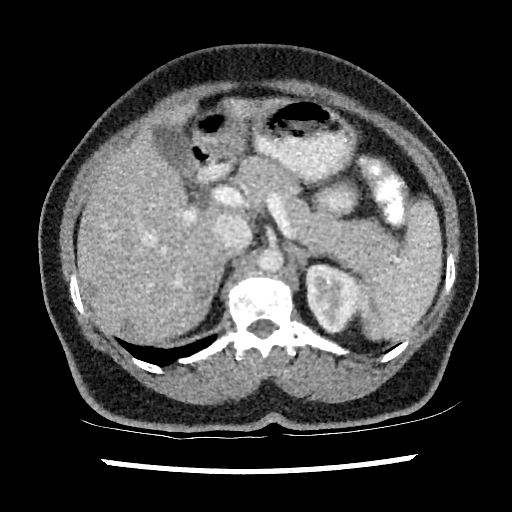

CT
liver: <bbox>156, 103, 194, 127</bbox>, <bbox>226, 100, 253, 118</bbox>, <bbox>78, 126, 224, 341</bbox>, <bbox>262, 99, 288, 113</bbox> | liver lesion: <bbox>86, 282, 97, 296</bbox>, <bbox>119, 322, 134, 336</bbox>, <bbox>196, 280, 209, 301</bbox> | kidney: <bbox>307, 265, 365, 331</bbox>